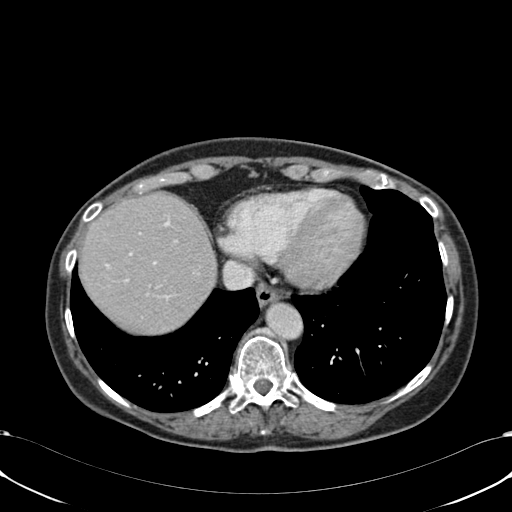

Abdomen, CT

The liver appears at (x1=79, y1=193, x2=215, y2=332).